FLAIR MR.
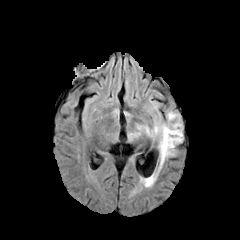
T1-weighted MR image.
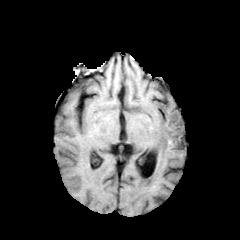
Post-contrast T1-weighted MR.
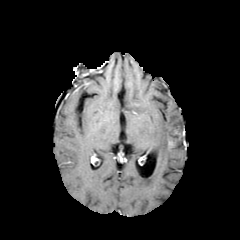
T2-weighted MRI.
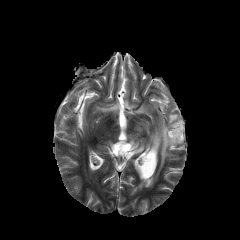
The edema appears at region(128, 110, 183, 188).